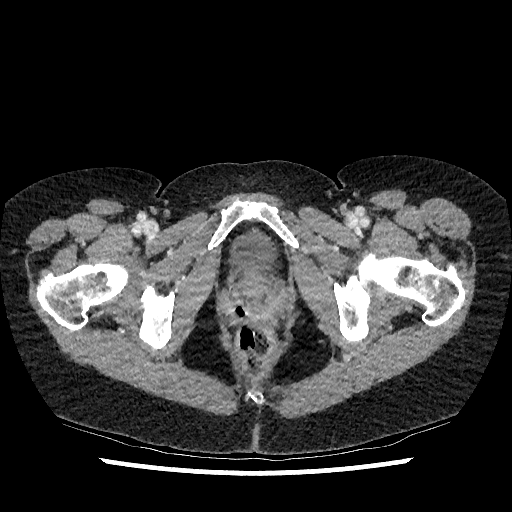 CT scan slice; Lower abdomen
urinary_bladder:
  - region(224, 222, 284, 287)